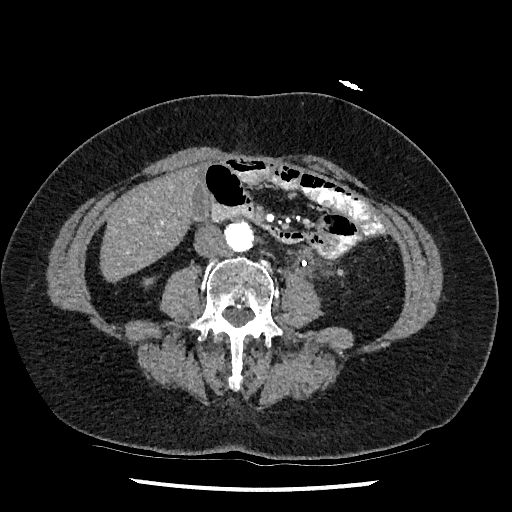

CT image

<segmentation>
  <liver>(x1=101, y1=165, x2=199, y2=279)</liver>
</segmentation>